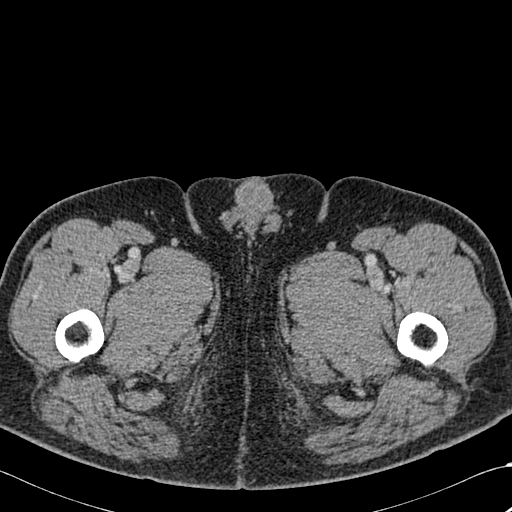 Computed tomography | 512x512
2 bone regions are located at [397, 312, 447, 365], [55, 309, 103, 361].